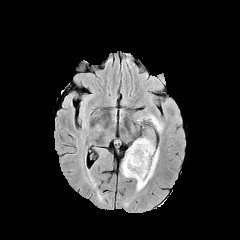
FLAIR MR image.
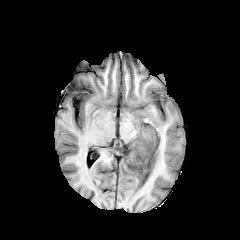
Same slice, T1-weighted MRI.
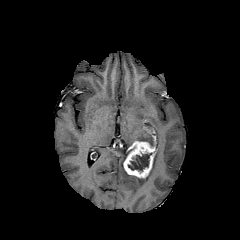
Post-contrast T1-weighted MR image of the same slice.
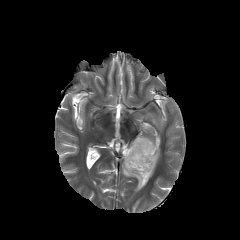
T2-weighted MR image of the same slice.
edema:
  - [x1=135, y1=136, x2=155, y2=146]
  - [x1=121, y1=147, x2=159, y2=190]
  - [x1=137, y1=113, x2=163, y2=133]
enhancing_tumor:
  - [x1=123, y1=141, x2=155, y2=177]
non-enhancing_tumor_core:
  - [x1=128, y1=149, x2=155, y2=173]